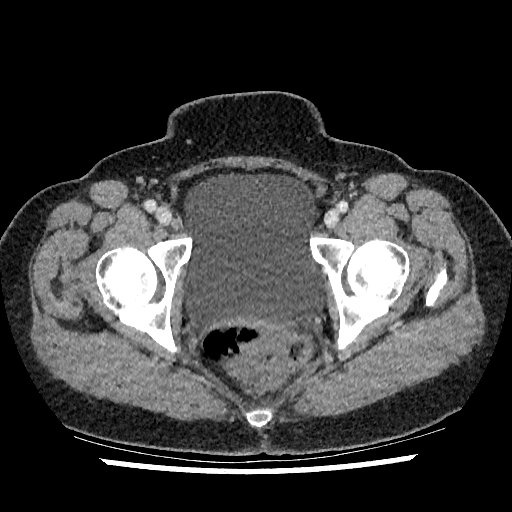 Lower abdomen. CT scan slice.

Segmented structures:
- urinary bladder: rect(184, 173, 327, 328)